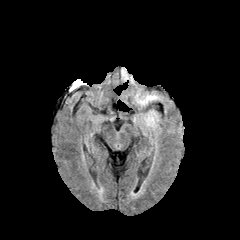
FLAIR MR.
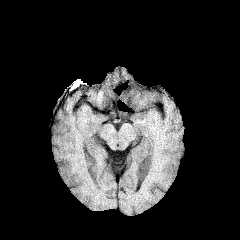
Same slice, T1-weighted MR.
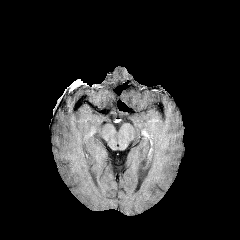
Post-contrast T1-weighted magnetic resonance of the same slice.
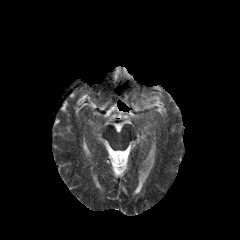
T2-weighted magnetic resonance of the same slice.
Image size 240x240
The edema appears at x1=140 y1=95 x2=156 y2=104.